FLAIR magnetic resonance.
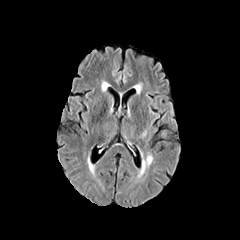
T1-weighted MR.
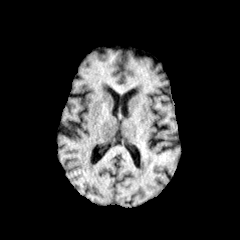
Post-contrast T1-weighted MR.
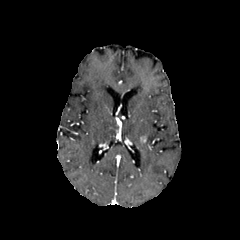
T2-weighted magnetic resonance.
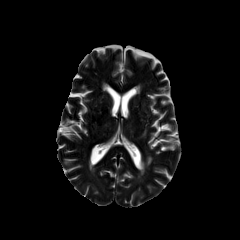
The edema is bounded by (137,152,153,174).